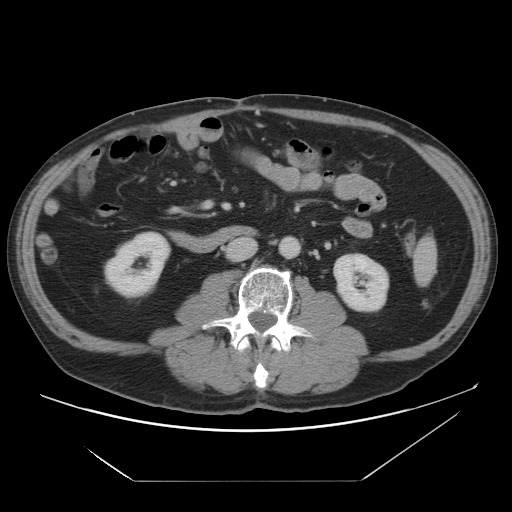 512x512, CT slice
kidney: box=[106, 233, 168, 294]; box=[334, 255, 387, 310]